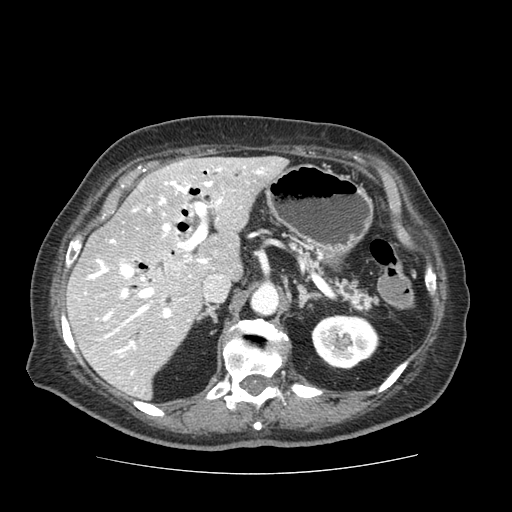 CT image; Abdomen; Image size 512x512
Annotated regions:
- pancreas: 332 281 374 314, 292 245 321 270